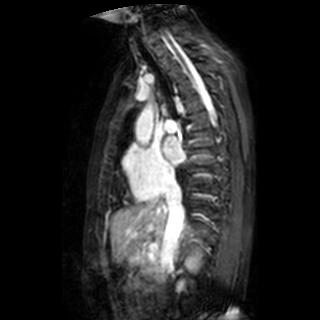

Heart | MR image
Left atrium at bbox(163, 137, 184, 165).